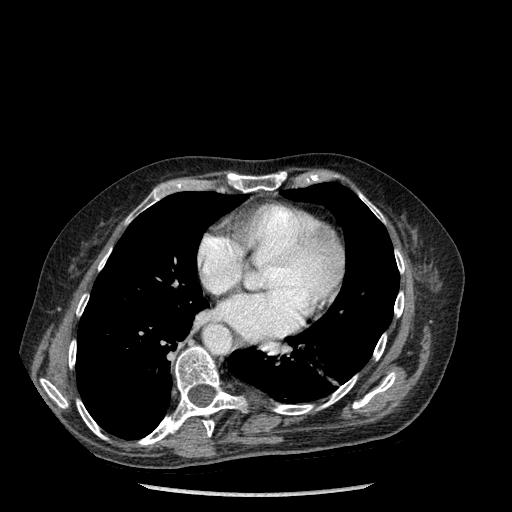

Computed tomography
bone: region(76, 294, 88, 315); region(40, 378, 67, 408); region(68, 340, 76, 368); region(76, 399, 106, 439); region(125, 189, 160, 223); region(353, 372, 396, 408); region(394, 291, 404, 316); region(98, 248, 111, 270); region(395, 249, 404, 273); region(273, 375, 357, 414); region(227, 172, 286, 192); region(358, 193, 385, 222); region(373, 333, 386, 360); region(138, 345, 246, 445) | lung: region(228, 182, 399, 403); region(76, 191, 245, 439)